Head; Slice 82 of 155; 240x240
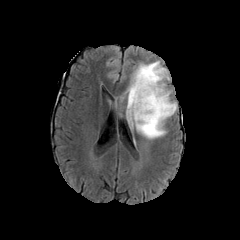
FLAIR MR.
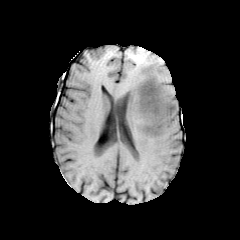
T1-weighted MR of the same slice.
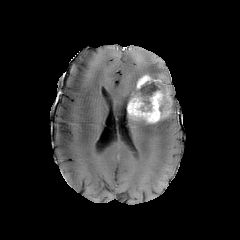
Post-contrast T1-weighted MR image.
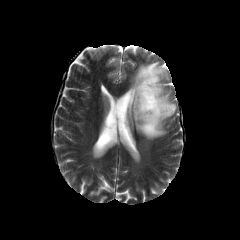
T2-weighted magnetic resonance.
edema: [126, 99, 177, 139], [118, 60, 172, 102] | enhancing tumor: [136, 75, 160, 88], [127, 90, 172, 122] | non-enhancing tumor core: [159, 99, 169, 115], [138, 82, 159, 110]